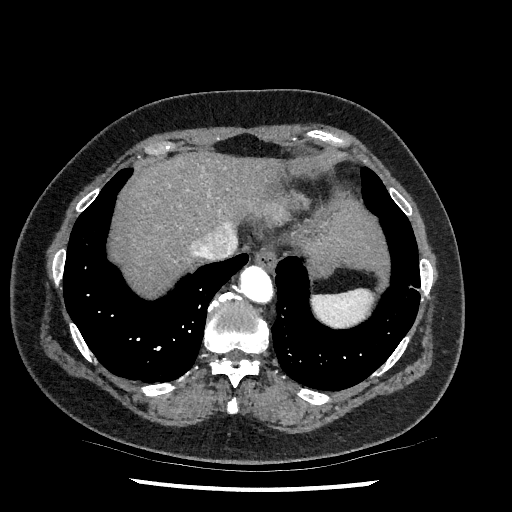
CT scan slice
Liver — 307 200 388 279, 113 153 279 292.